512x512 px; CT image

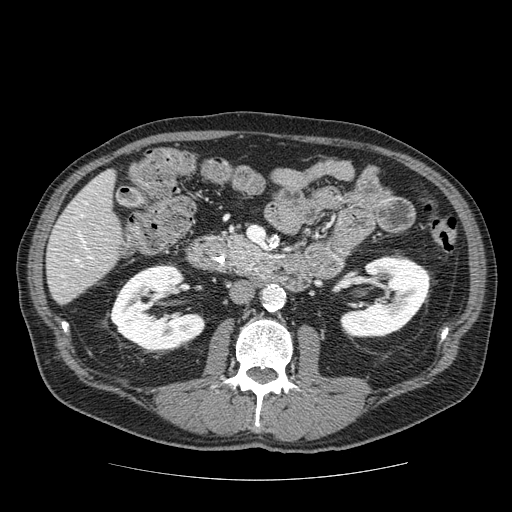
Pancreas = 221, 232, 265, 274.